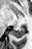 MR, Medial temporal lobe, 32x49 px

<segmentation>
  <posterior_hippocampus>box(11, 28, 24, 38)</posterior_hippocampus>
</segmentation>